Slice 82 of 161 | CT slice | Field of view 369 mm wide, 1.50 mm slice spacing 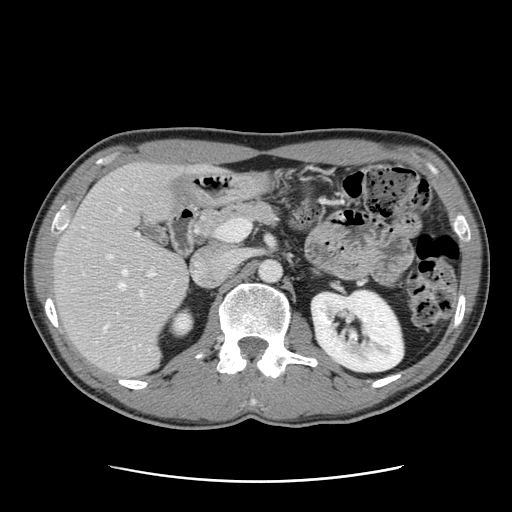

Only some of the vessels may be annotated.
<segmentation>
  <hepatic_vessel>l=147, t=269, r=154, b=276; l=119, t=283, r=124, b=289; l=123, t=270, r=126, b=274; l=136, t=233, r=137, b=234; l=139, t=290, r=143, b=297; l=107, t=254, r=112, b=258; l=118, t=208, r=120, b=210; l=103, t=326, r=106, b=331</hepatic_vessel>
</segmentation>